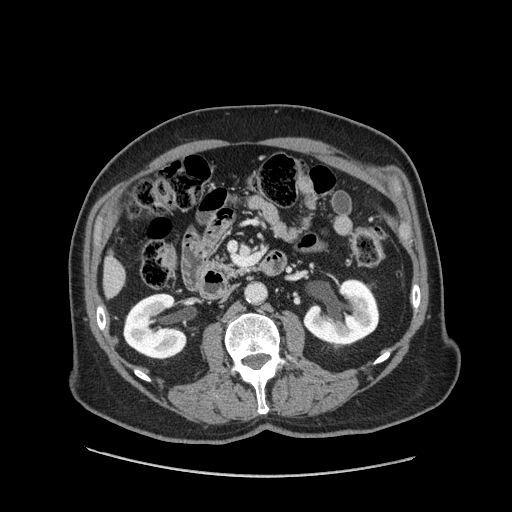 CT image. Image size 512x512. Abdomen.
pancreas: box(214, 261, 241, 275)